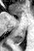

Medial temporal lobe; MRI slice
Segmented structures:
* posterior hippocampus: 12 28 25 43